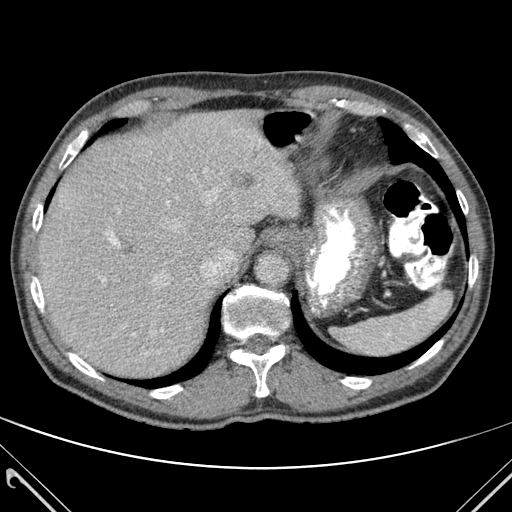

CT scan slice

Liver = x1=39, y1=109, x2=299, y2=377.
Lung = x1=378, y1=118, x2=465, y2=236; x1=132, y1=299, x2=221, y2=388; x1=102, y1=119, x2=126, y2=130; x1=291, y1=293, x2=452, y2=374.
Bone = x1=341, y1=377, x2=370, y2=389; x1=60, y1=132, x2=86, y2=167; x1=69, y1=353, x2=102, y2=379; x1=31, y1=277, x2=43, y2=311; x1=223, y1=286, x2=288, y2=338; x1=230, y1=345, x2=284, y2=396; x1=457, y1=191, x2=467, y2=213; x1=151, y1=385, x2=182, y2=398; x1=469, y1=257, x2=477, y2=284; x1=411, y1=129, x2=437, y2=157; x1=33, y1=204, x2=42, y2=230; x1=414, y1=341, x2=442, y2=365.
Focal liver lesion = x1=230, y1=169, x2=253, y2=187.